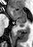

Hippocampus; MRI slice
The anterior hippocampus is bounded by (left=8, top=8, right=26, bottom=20). The posterior hippocampus is bounded by (left=16, top=21, right=26, bottom=26).